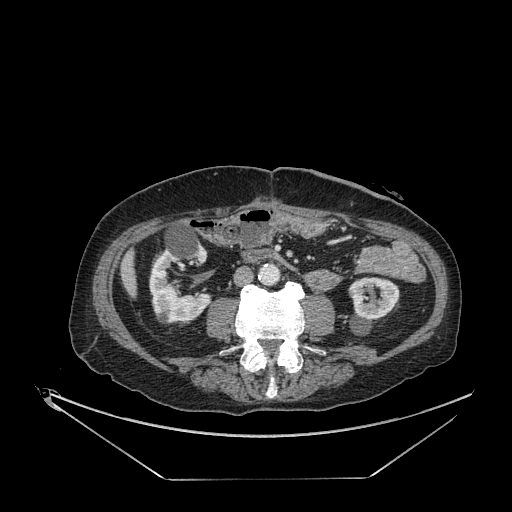 512x512. Liver. CT image.

liver:
  - 122:250:135:296
kidney:
  - 150:250:210:322
  - 349:277:398:320
  - 195:245:206:262